MR image. Slice index 19. Field of view 38 mm wide, 1.00 mm slice spacing. Medial temporal lobe. 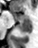 • posterior hippocampus: bbox(17, 22, 31, 33)
• anterior hippocampus: bbox(14, 14, 31, 21)